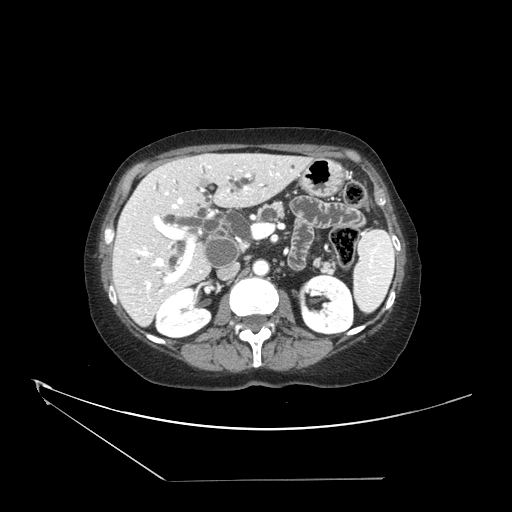
512x512. CT. Abdomen.

2 pancreas regions are located at (left=314, top=259, right=335, bottom=273), (left=257, top=203, right=284, bottom=223).